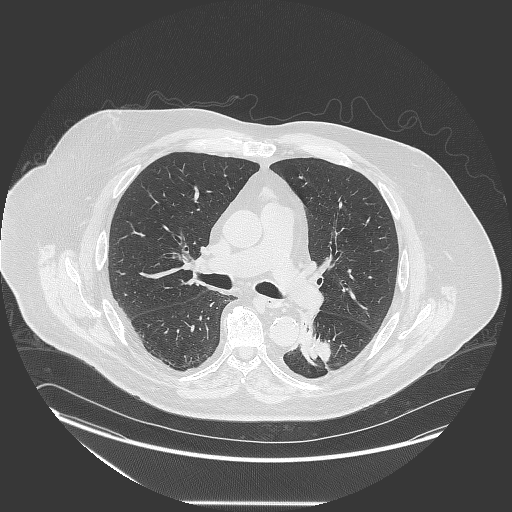 CT scan slice; Image size 512x512; Lung
The lung tumor appears at l=288, t=308, r=332, b=371.